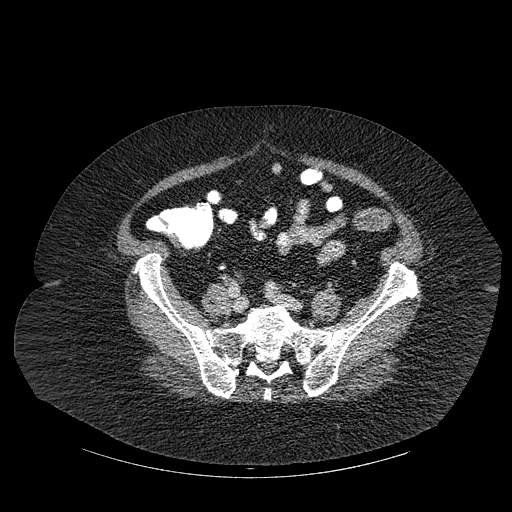

Computed tomography. <segmentation>
  <bone>region(135, 253, 418, 398); region(246, 361, 291, 382); region(264, 388, 270, 399)</bone>
</segmentation>